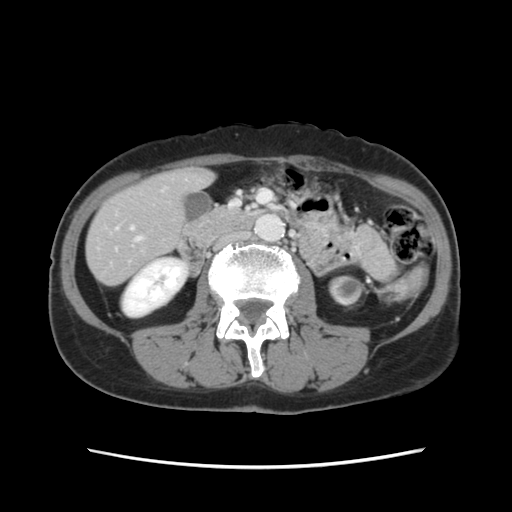
CT slice
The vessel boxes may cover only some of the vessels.
2 hepatic vessel regions are bounded by <bbox>130, 227, 133, 229</bbox>, <bbox>136, 237, 140, 240</bbox>.